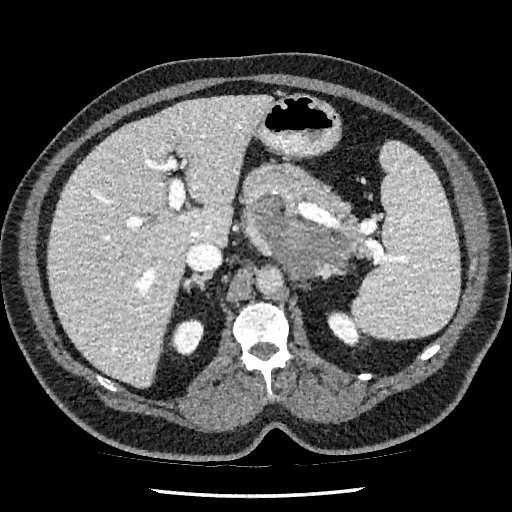 512x512; Liver; Computed tomography

{"kidney": ["region(329, 314, 358, 343)", "region(174, 321, 202, 353)"], "liver": ["region(47, 95, 271, 386)"]}